Brain, Field of view 240x240 mm
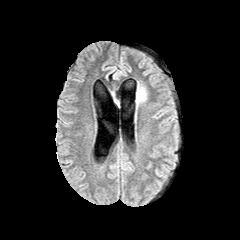
FLAIR MRI.
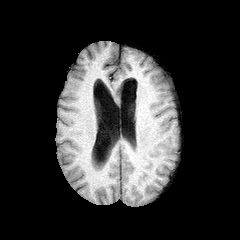
T1-weighted MRI of the same slice.
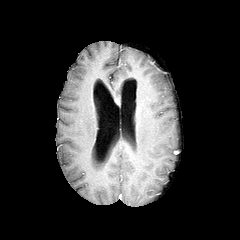
Same slice, post-contrast T1-weighted magnetic resonance.
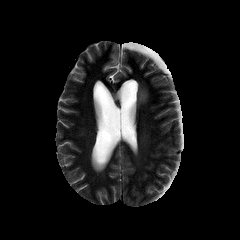
T2-weighted MR image.
Edema = left=136, top=84, right=146, bottom=107.